CT | Abdomen | Field of view 381x381 mm | Slice 220 of 424

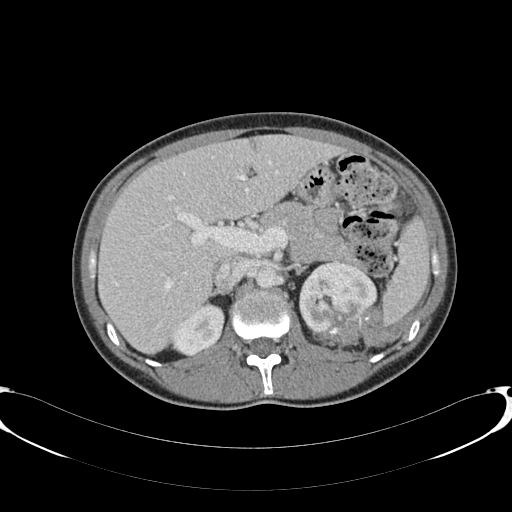
* kidney: [300,262,375,345], [174,306,222,354]
* liver: [98,136,342,352]